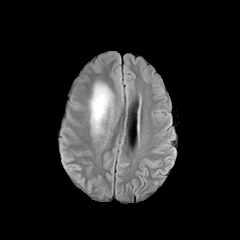
FLAIR MR image.
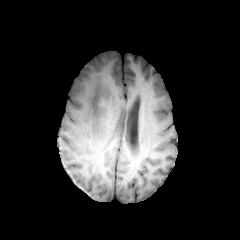
T1-weighted MR image.
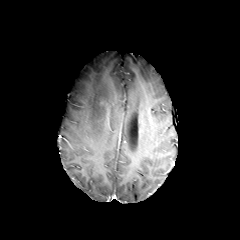
Post-contrast T1-weighted MR.
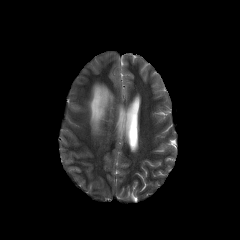
T2-weighted MR.
Brain
Annotated regions:
- edema: x1=90, y1=84, x2=111, y2=133